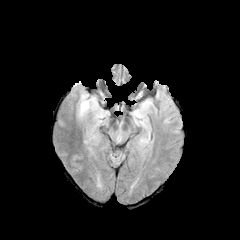
FLAIR magnetic resonance.
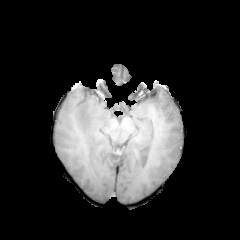
T1-weighted magnetic resonance of the same slice.
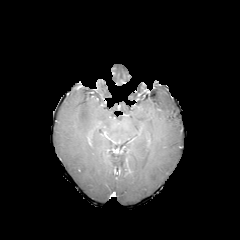
Post-contrast T1-weighted MRI.
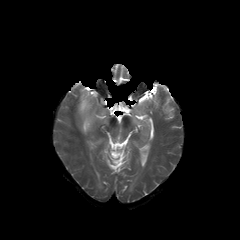
T2-weighted magnetic resonance of the same slice.
Brain.
Edema at (134,100,150,127), (77,91,106,134).